Slice index 201, Chest, CT, 512x512 px

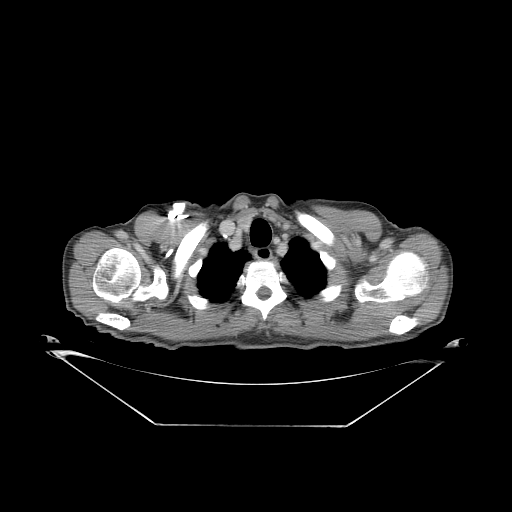
Lung: bounding box [280, 237, 326, 297], [197, 242, 250, 302].
Bone: bounding box [174, 223, 206, 277], [355, 252, 425, 302], [189, 259, 201, 276], [93, 248, 168, 302], [97, 313, 129, 329], [241, 261, 286, 319], [188, 296, 206, 308], [166, 203, 188, 224], [298, 214, 336, 269], [321, 285, 340, 300], [389, 315, 417, 334].